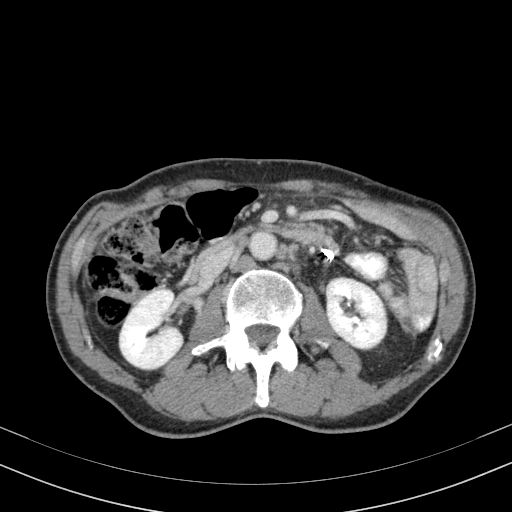 CT; Abdomen

2 kidney regions appear at [327, 279, 385, 347], [120, 290, 181, 368].